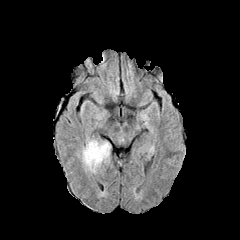
FLAIR MRI.
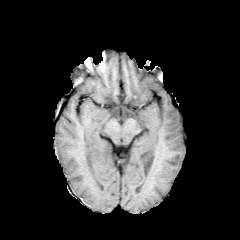
Same slice, T1-weighted MR image.
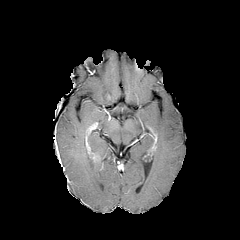
Post-contrast T1-weighted MRI of the same slice.
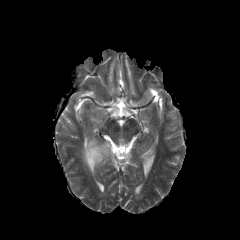
T2-weighted MRI of the same slice.
Brain
The enhancing tumor appears at bbox=[93, 152, 100, 162]. The edema appears at bbox=[79, 139, 111, 175].